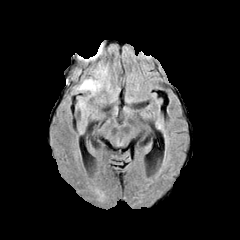
FLAIR MR.
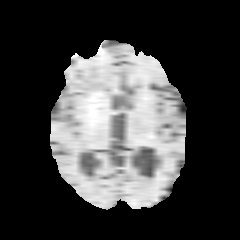
T1-weighted MRI of the same slice.
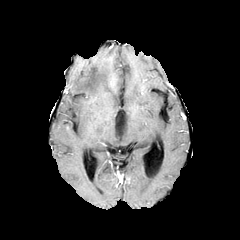
Same slice, post-contrast T1-weighted MR image.
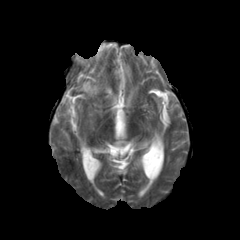
T2-weighted MR.
{
  "edema": [
    "left=76, top=66, right=106, bottom=95"
  ]
}